Field of view 360 mm wide, 0.80 mm slice spacing | CT scan slice | Liver | 512x512 | Slice 408 of 689

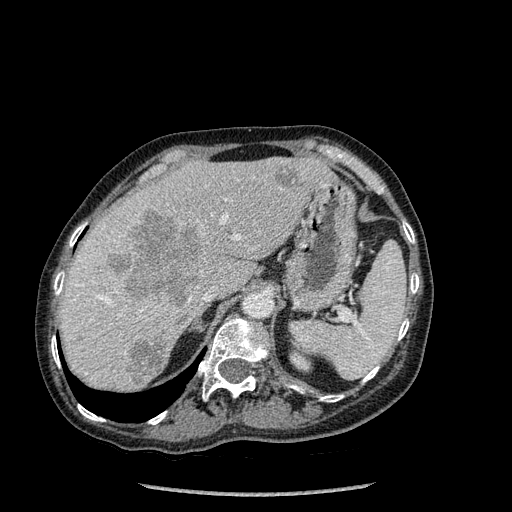 <segmentation>
  <liver><box>60,157,330,392</box></liver>
  <hepatic_lesion><box>107,253,130,272</box>, <box>125,211,201,305</box>, <box>122,331,164,384</box>, <box>274,163,305,188</box></hepatic_lesion>
  <bone><box>319,395,343,402</box>, <box>403,221,414,243</box>, <box>396,319,409,340</box>, <box>362,366,379,382</box>, <box>77,404,105,421</box>, <box>286,385,301,391</box>, <box>69,223,85,246</box>, <box>374,184,384,193</box>, <box>51,335,60,367</box>, <box>410,273,419,293</box>, <box>54,271,64,295</box>, <box>148,411,166,424</box>, <box>198,318,269,400</box></bone>
  <kidney><box>291,353,308,369</box></kidney>
  <lung><box>65,360,197,422</box></lung>
</segmentation>